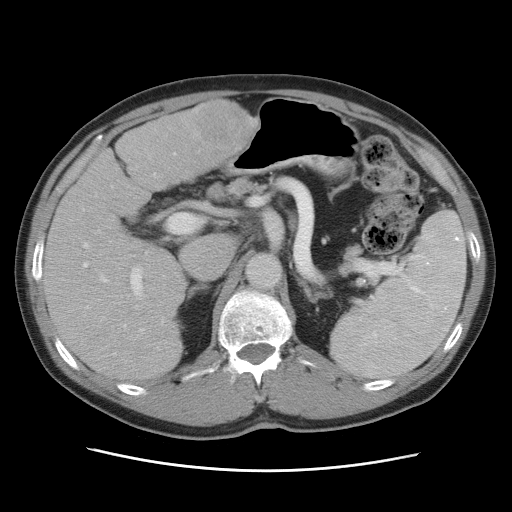
CT. Liver. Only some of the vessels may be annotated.
{"hepatic_vessel": ["x1=161 y1=318 x2=164 y2=324", "x1=113 y1=353 x2=115 y2=355", "x1=193 y1=134 x2=198 y2=136", "x1=98 y1=299 x2=99 y2=301", "x1=130 y1=266 x2=144 y2=299", "x1=135 y1=306 x2=138 y2=309", "x1=83 y1=243 x2=88 y2=247", "x1=123 y1=325 x2=125 y2=330", "x1=100 y1=276 x2=106 y2=282", "x1=83 y1=263 x2=87 y2=267", "x1=174 y1=153 x2=175 y2=155", "x1=97 y1=230 x2=99 y2=232", "x1=198 y1=150 x2=199 y2=152"], "liver_tumor": ["x1=198 y1=102 x2=251 y2=146"]}